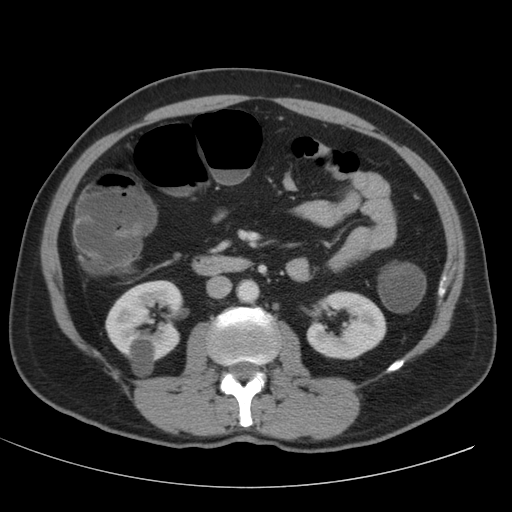

512x512. CT scan slice.

2 kidney regions appear at <box>307,292,385,358</box>, <box>106,281,182,360</box>.